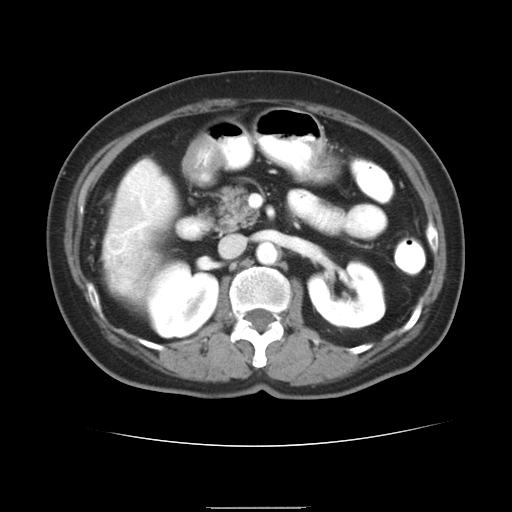
CT; Abdomen

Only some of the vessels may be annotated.
liver_tumor:
  - 105,162,172,288